Head; 240x240; Slice 89/155
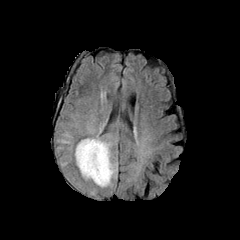
FLAIR MR.
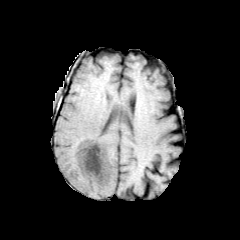
T1-weighted magnetic resonance.
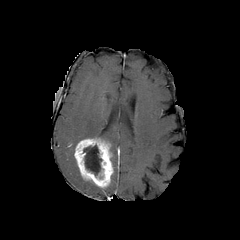
Post-contrast T1-weighted MRI.
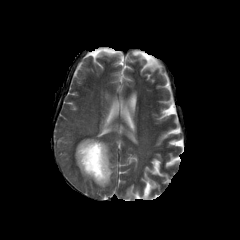
T2-weighted MRI.
Enhancing tumor = [x1=74, y1=138, x2=113, y2=187].
Edema = [x1=80, y1=117, x2=119, y2=189], [x1=56, y1=130, x2=74, y2=168], [x1=88, y1=187, x2=97, y2=196].
Non-enhancing tumor core = [x1=83, y1=145, x2=102, y2=176].